FLAIR MRI.
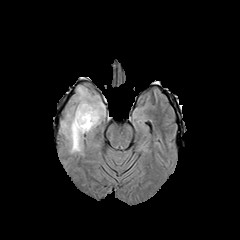
T1-weighted MRI.
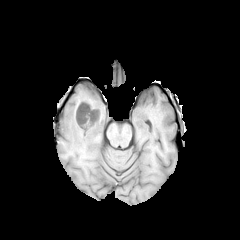
Post-contrast T1-weighted MRI.
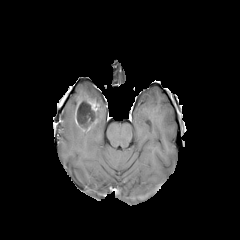
T2-weighted MR image.
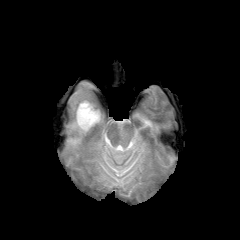
Non-enhancing tumor core: (75,102,99,127).
Edema: (62,87,105,154).